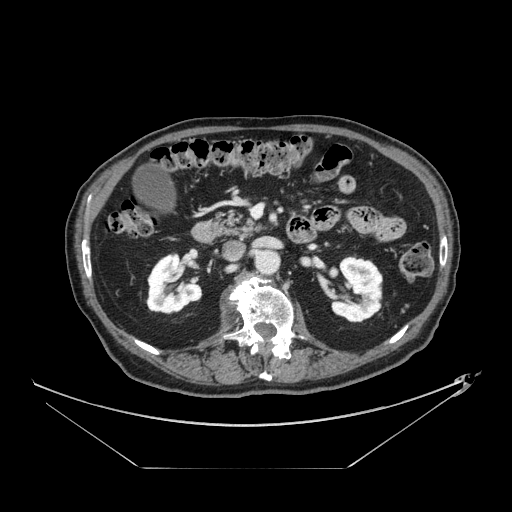
CT scan slice
The pancreas appears at box=[213, 214, 263, 236].